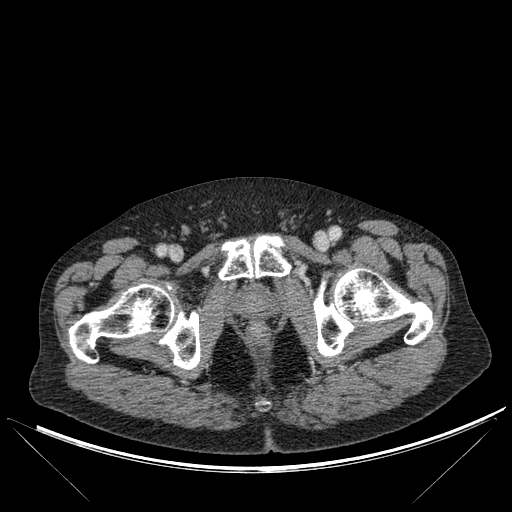
CT slice

3 bone regions are bounded by [69,284,200,369], [218,236,291,280], [313,268,433,356].